Hippocampus; MR image

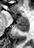 The posterior hippocampus is bounded by x1=14 y1=20 x2=27 y2=31. The anterior hippocampus is bounded by x1=18 y1=17 x2=27 y2=19.